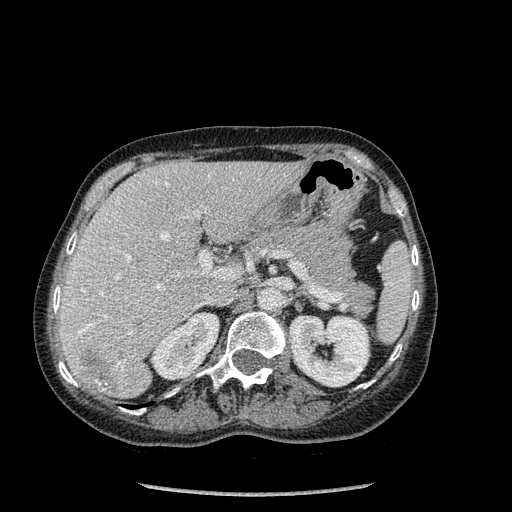

CT
{
  "kidney": [
    "<bbox>290, 316, 368, 386</bbox>",
    "<bbox>152, 313, 218, 379</bbox>"
  ],
  "liver": [
    "<bbox>59, 161, 304, 398</bbox>"
  ],
  "liver_lesion": [
    "<bbox>82, 351, 117, 391</bbox>"
  ],
  "bone": [
    "<bbox>411, 290, 419, 310</bbox>",
    "<bbox>393, 200, 406, 216</bbox>",
    "<bbox>410, 245, 418, 265</bbox>",
    "<bbox>356, 380, 374, 388</bbox>",
    "<bbox>389, 343, 402, 361</bbox>",
    "<bbox>196, 311, 285, 389</bbox>",
    "<bbox>58, 361, 77, 386</bbox>",
    "<bbox>119, 407, 145, 415</bbox>",
    "<bbox>165, 388, 179, 397</bbox>",
    "<bbox>52, 285, 62, 313</bbox>",
    "<bbox>66, 232, 77, 254</bbox>"
  ]
}